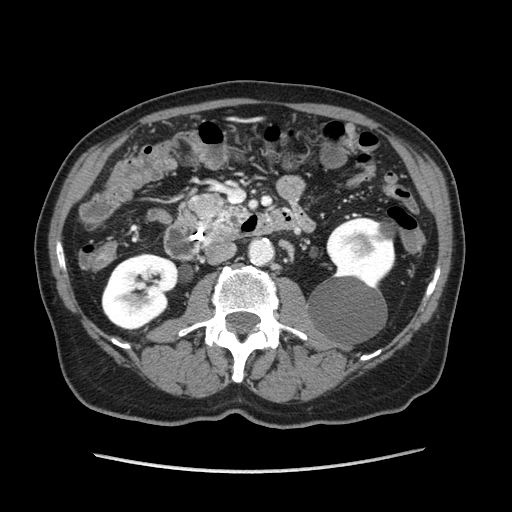
CT

The pancreas lies within [x1=182, y1=194, x2=247, y2=241]. The pancreatic tumor is located at [x1=215, y1=214, x2=239, y2=236].